FLAIR MRI.
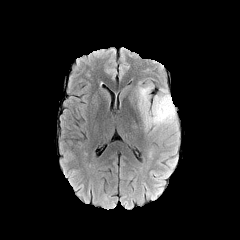
T1-weighted MR image.
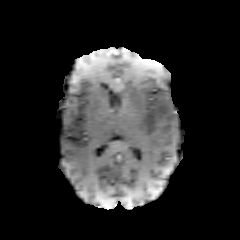
Post-contrast T1-weighted MRI.
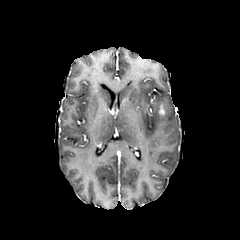
T2-weighted MR.
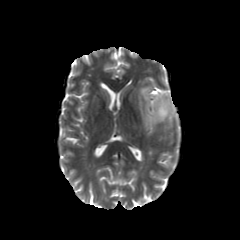
Head
Edema — x1=136, y1=82, x2=179, y2=159.
Enhancing tumor — x1=158, y1=103, x2=165, y2=116.